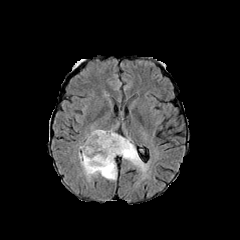
FLAIR magnetic resonance.
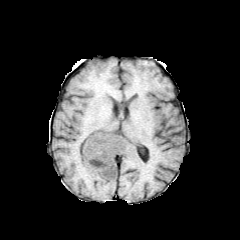
Same slice, T1-weighted MR image.
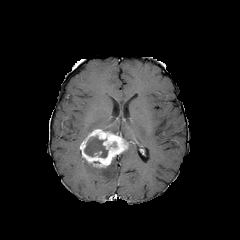
Same slice, post-contrast T1-weighted MR.
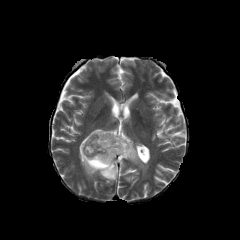
T2-weighted MR image.
240x240 px, Head
The non-enhancing tumor core is bounded by (x1=85, y1=136, x2=107, y2=157). 3 edema regions are located at (x1=78, y1=149, x2=117, y2=180), (x1=103, y1=122, x2=118, y2=132), (x1=120, y1=143, x2=147, y2=171). The enhancing tumor is at (x1=79, y1=129, x2=132, y2=168).